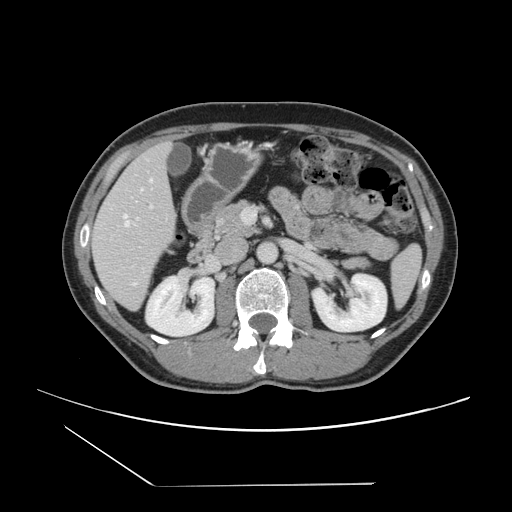
CT image | Liver

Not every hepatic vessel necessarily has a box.
2 hepatic vessel regions are bounded by <bbox>124, 219, 125, 221</bbox>, <bbox>129, 221, 132, 225</bbox>.